Slice 80 of 155.
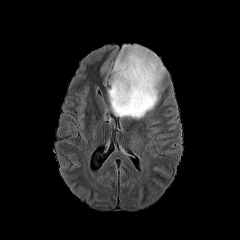
FLAIR MR.
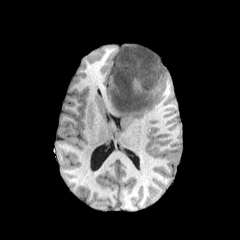
T1-weighted magnetic resonance.
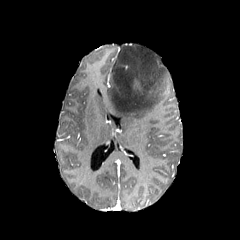
Post-contrast T1-weighted magnetic resonance.
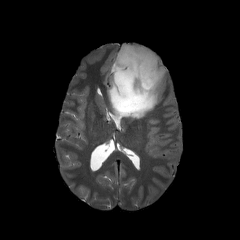
Same slice, T2-weighted magnetic resonance.
<segmentation>
  <edema>106,53,164,120</edema>
</segmentation>